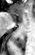

Magnetic resonance | Hippocampus

posterior hippocampus: bbox=[13, 35, 24, 48]